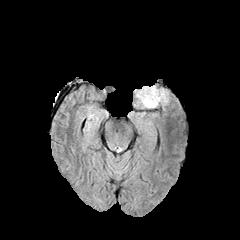
FLAIR MR image.
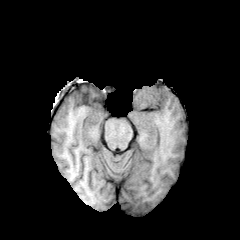
T1-weighted magnetic resonance of the same slice.
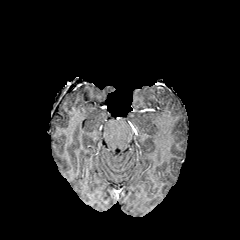
Post-contrast T1-weighted MR.
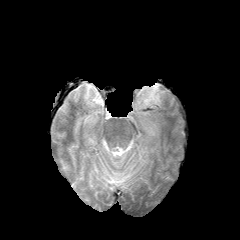
Same slice, T2-weighted MRI.
Brain, Image size 240x240
Annotated regions:
* edema: left=136, top=85, right=164, bottom=107